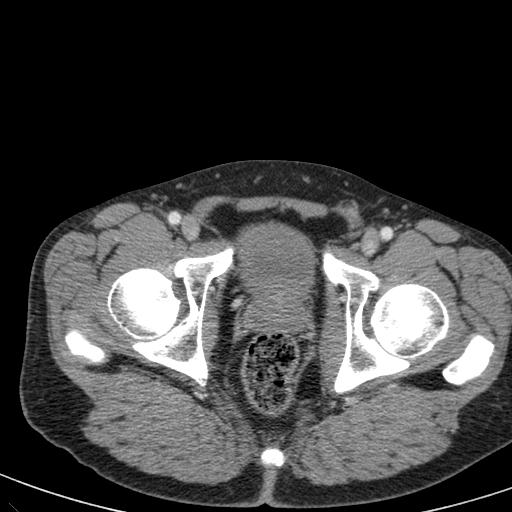 Pelvis | CT | 512x512 px
- urinary bladder: x1=233, y1=222, x2=315, y2=299